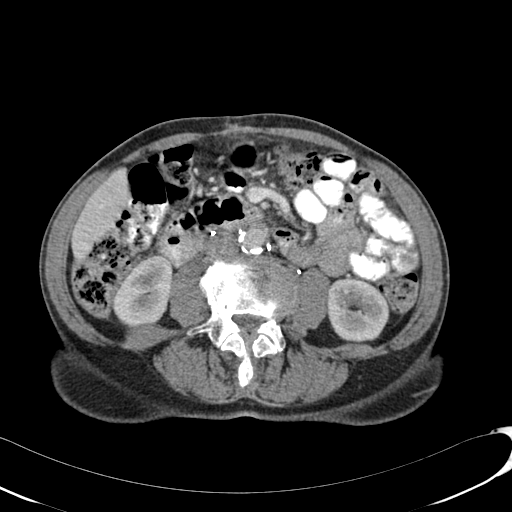

Computed tomography.

2 kidney regions appear at (328,279,387,340), (113,256,171,325). The liver is at (72,168,129,259).